CT slice

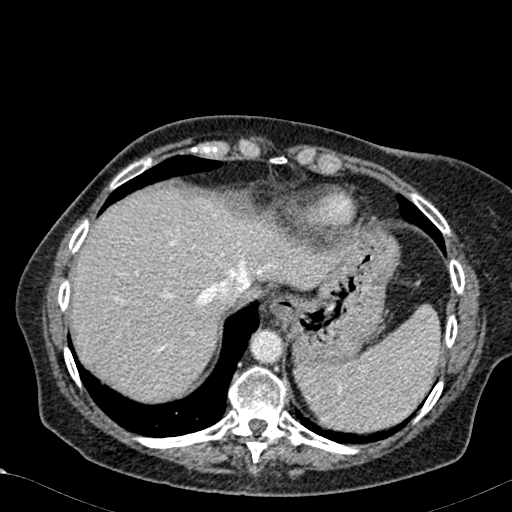

{"liver": ["box=[73, 191, 325, 401]"]}